Image width 240 mm.
FLAIR MRI.
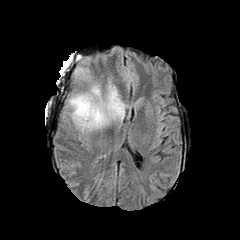
T1-weighted MR image.
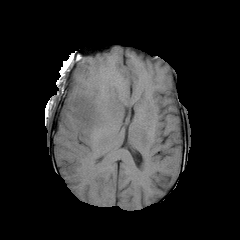
Post-contrast T1-weighted MR.
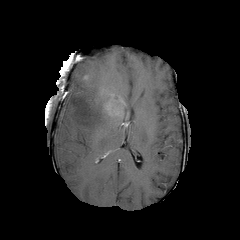
T2-weighted MRI.
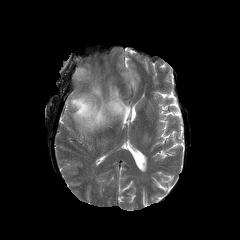
enhancing_tumor:
  - [103, 93, 123, 115]
edema:
  - [107, 84, 120, 100]
  - [74, 67, 89, 75]
  - [66, 85, 110, 131]